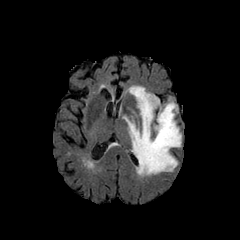
FLAIR MRI.
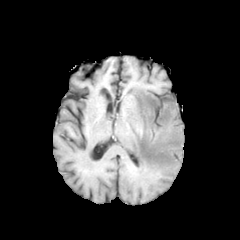
T1-weighted MR.
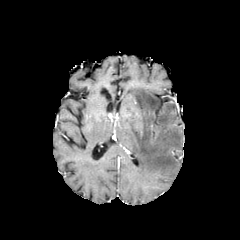
Same slice, post-contrast T1-weighted MR.
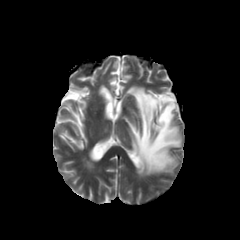
T2-weighted MRI.
Head
The edema is located at x1=122, y1=85, x2=182, y2=176.